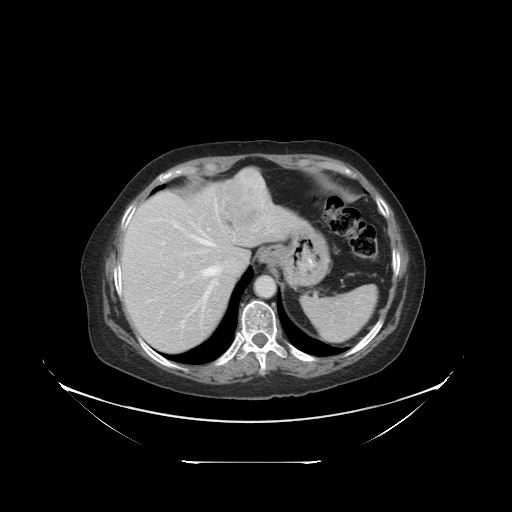

Abdomen, CT scan slice

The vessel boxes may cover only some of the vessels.
Liver tumor: 218 168 270 229.
Hepatic vessel: 201 266 221 276, 191 280 217 311, 181 323 183 327, 190 234 214 245, 161 242 164 244, 172 221 181 228, 215 201 217 214, 179 272 183 277, 190 222 209 238.